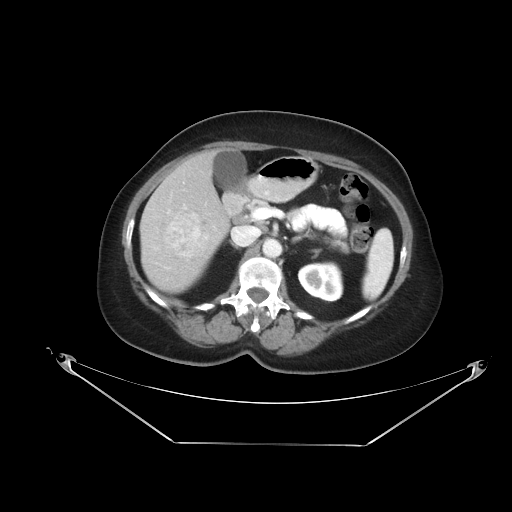
Computed tomography; Liver

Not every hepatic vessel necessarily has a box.
<segmentation>
  <liver_tumor><bbox>166, 213, 209, 258</bbox></liver_tumor>
  <hepatic_vessel><bbox>236, 228, 259, 244</bbox>, <bbox>165, 267, 169, 268</bbox>, <bbox>213, 226, 215, 230</bbox>, <bbox>183, 205, 186, 209</bbox></hepatic_vessel>
</segmentation>